Field of view 240x240 mm
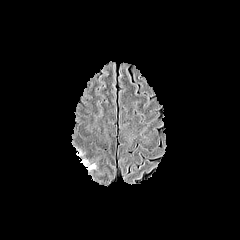
FLAIR MR.
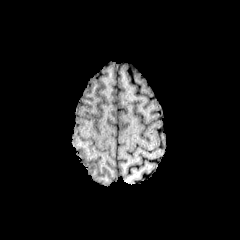
T1-weighted magnetic resonance.
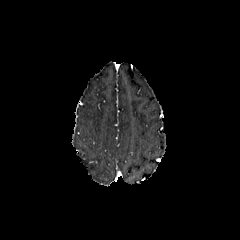
Post-contrast T1-weighted MRI.
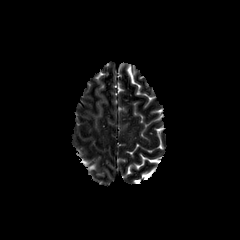
T2-weighted MR image of the same slice.
The edema is bounded by [80,160,95,171].